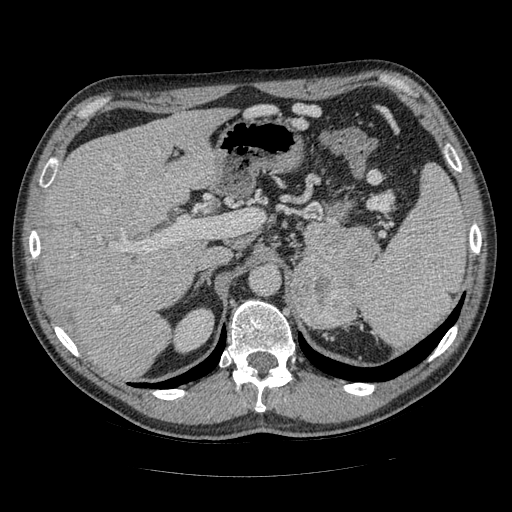 Computed tomography
<segmentation>
  <pancreatic_tumor>(291,257,357,326)</pancreatic_tumor>
  <pancreas>(304,221,377,309)</pancreas>
</segmentation>